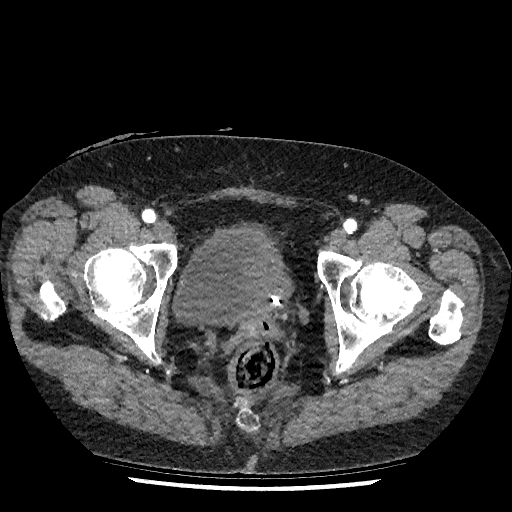 Computed tomography

Segmented structures:
* urinary bladder: [x1=172, y1=222, x2=294, y2=329]